Computed tomography, Slice 410 of 537
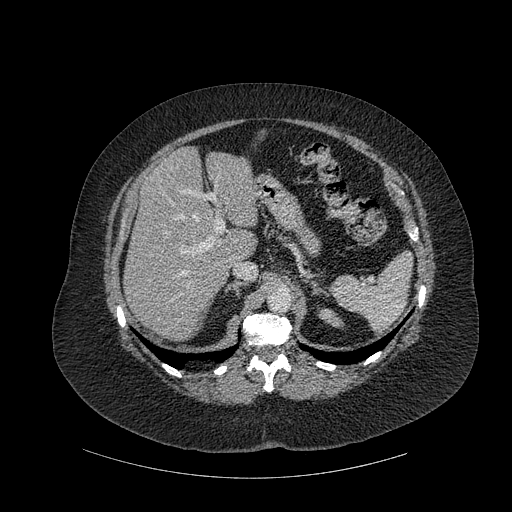 The kidney is bounded by (322, 309, 333, 321). 9 bone regions are bounded by (418, 286, 425, 306), (409, 228, 417, 240), (316, 362, 335, 370), (214, 366, 226, 374), (117, 306, 125, 326), (243, 314, 291, 345), (364, 352, 380, 364), (162, 364, 181, 376), (247, 354, 290, 391). 2 lung regions appear at (136, 333, 237, 368), (299, 325, 400, 363). 2 liver regions are located at (123, 146, 256, 341), (207, 153, 257, 226).